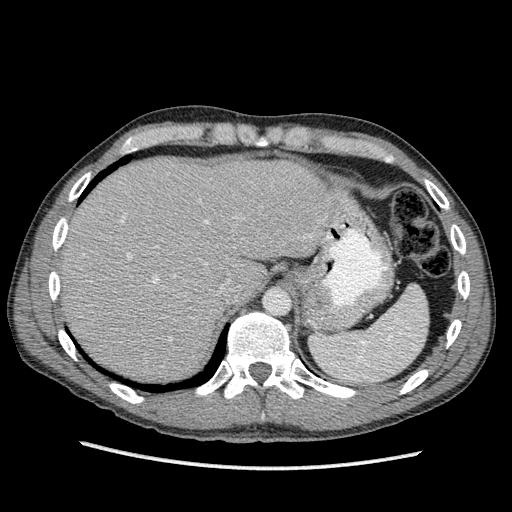
Image size 512x512. CT slice.

<segmentation>
  <liver>l=56, t=154, r=341, b=382</liver>
</segmentation>